Field of view 370 mm wide, 0.70 mm slice spacing. 512x512. CT scan slice. 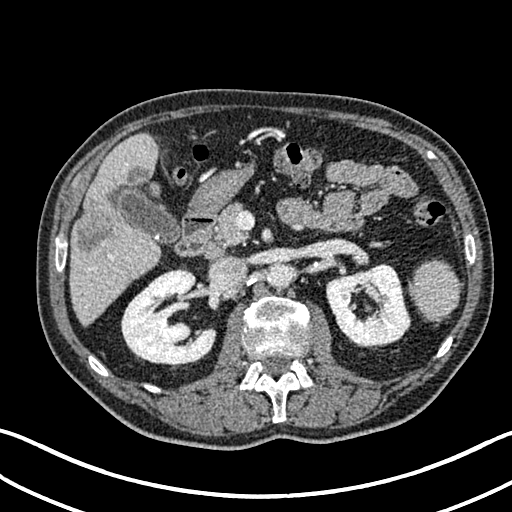
liver:
  - region(71, 135, 160, 325)
liver_lesion:
  - region(76, 198, 115, 252)
  - region(127, 166, 149, 183)
kidney:
  - region(327, 265, 409, 345)
  - region(122, 270, 219, 364)
  - region(354, 249, 367, 262)